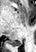

MR image; Medial temporal lobe
The posterior hippocampus lies within bbox=[14, 41, 22, 45].